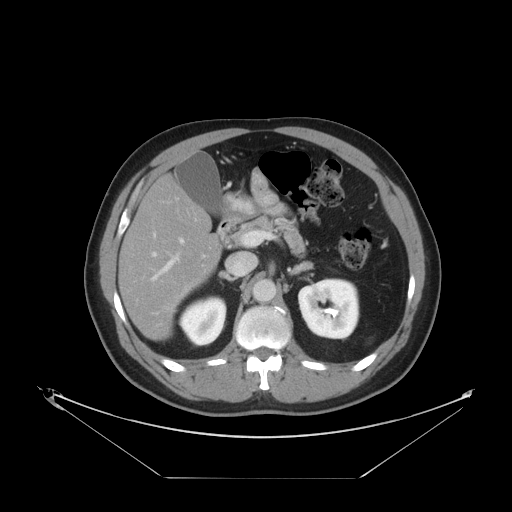
CT image. 512x512.

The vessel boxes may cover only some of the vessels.
The liver tumor lies within left=188, top=279, right=206, bottom=287. 4 hepatic vessel regions are located at left=180, top=238, right=183, bottom=242; left=152, top=252, right=155, bottom=256; left=153, top=233, right=155, bottom=235; left=152, top=256, right=178, bottom=279.